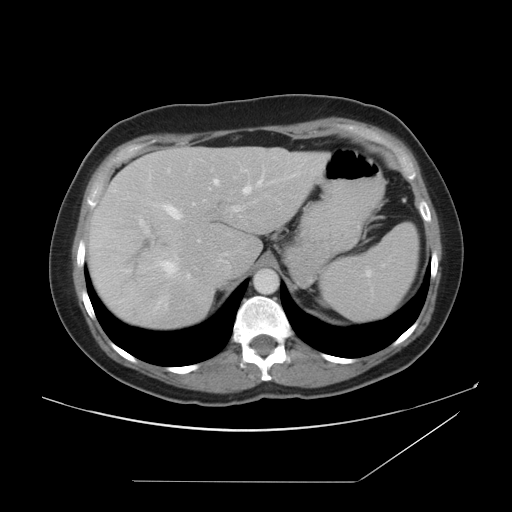

CT slice.

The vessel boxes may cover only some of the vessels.
Hepatic vessel: <box>214,179,218,184</box>, <box>139,216,148,233</box>, <box>163,204,180,218</box>, <box>176,257,177,259</box>, <box>243,186,251,193</box>, <box>233,206,239,211</box>, <box>160,261,176,276</box>, <box>197,239,200,241</box>, <box>258,169,263,185</box>, <box>187,274,189,277</box>, <box>272,180,275,182</box>.